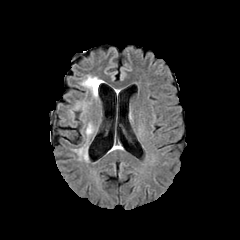
FLAIR MRI.
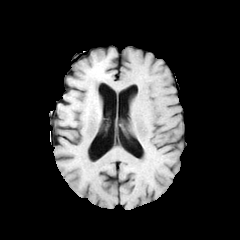
T1-weighted MR of the same slice.
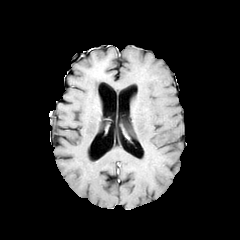
Post-contrast T1-weighted magnetic resonance.
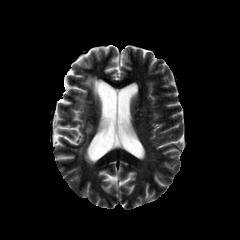
Same slice, T2-weighted MRI.
Brain
Segmented structures:
• edema: 75, 101, 86, 112; 80, 75, 102, 99; 84, 123, 93, 138; 74, 145, 88, 161